Field of view 385 mm wide, 0.80 mm slice spacing, 512x512 px, Computed tomography
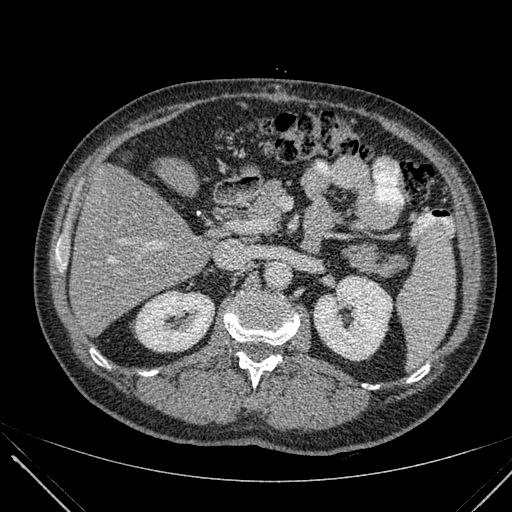
<segmentation>
  <kidney>box(136, 291, 213, 351); box(314, 277, 391, 359)</kidney>
  <liver>box(117, 151, 131, 163); box(150, 157, 199, 196); box(70, 164, 214, 330)</liver>
</segmentation>